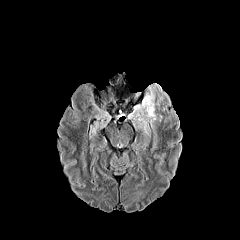
FLAIR MR.
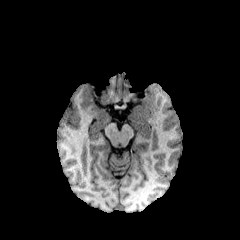
T1-weighted MR image.
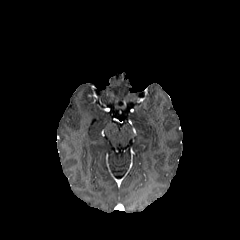
Same slice, post-contrast T1-weighted MR image.
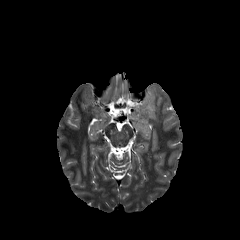
T2-weighted MR image.
Edema — [129, 85, 162, 136].